Image width 404 mm. Computed tomography. Pelvis.

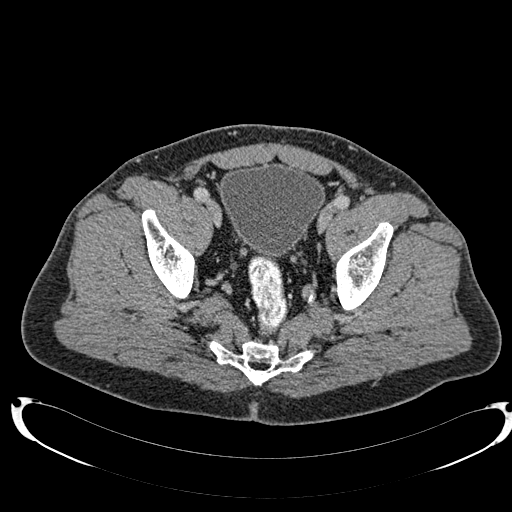
The urinary bladder lies within (220, 162, 325, 259).